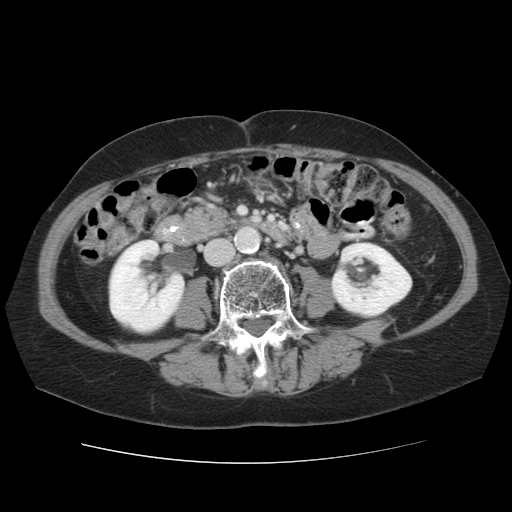
Abdomen | 512x512 px | CT
Bone: bounding box 200:255:311:388.
Kidney: bounding box 331:243:411:315, 110:240:183:330.